FLAIR magnetic resonance.
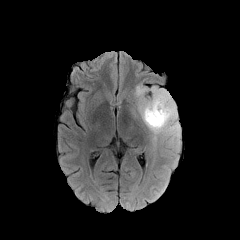
T1-weighted MR image.
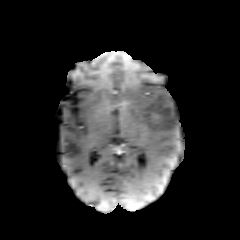
Post-contrast T1-weighted MRI.
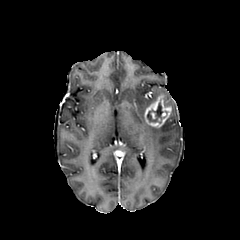
T2-weighted MRI.
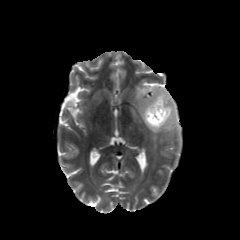
Head
edema:
  - bbox(134, 83, 181, 157)
non-enhancing_tumor_core:
  - bbox(147, 103, 162, 122)
enhancing_tumor:
  - bbox(144, 93, 172, 128)